FLAIR MRI.
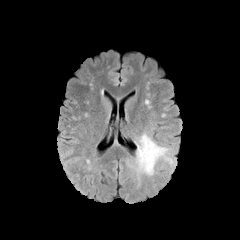
T1-weighted MR.
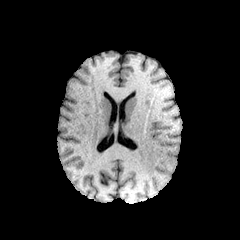
Post-contrast T1-weighted MRI.
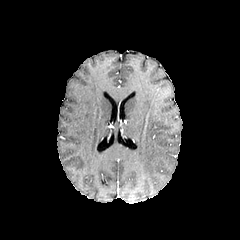
T2-weighted MR image.
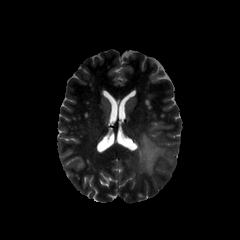
Brain | 240x240 px
The edema is at (127, 133, 166, 175).